240x240 px; Slice index 84
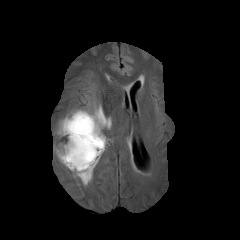
FLAIR MRI.
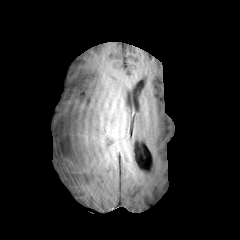
Same slice, T1-weighted MR image.
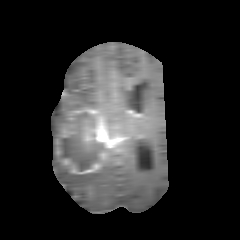
Post-contrast T1-weighted MR.
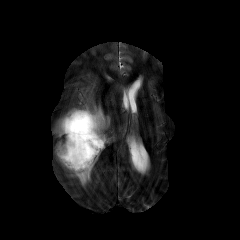
T2-weighted MR of the same slice.
2 edema regions are located at [68, 170, 92, 186], [54, 93, 111, 135]. The non-enhancing tumor core is at [55, 112, 106, 171]. 2 enhancing tumor regions are bounded by [73, 110, 110, 161], [72, 163, 101, 173].